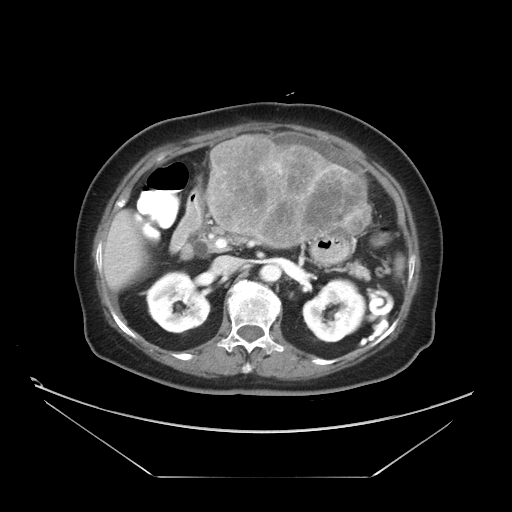

512x512 | CT image

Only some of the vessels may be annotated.
Liver tumor — (left=207, top=134, right=370, bottom=250).